CT slice, 512x512, Image width 472 mm

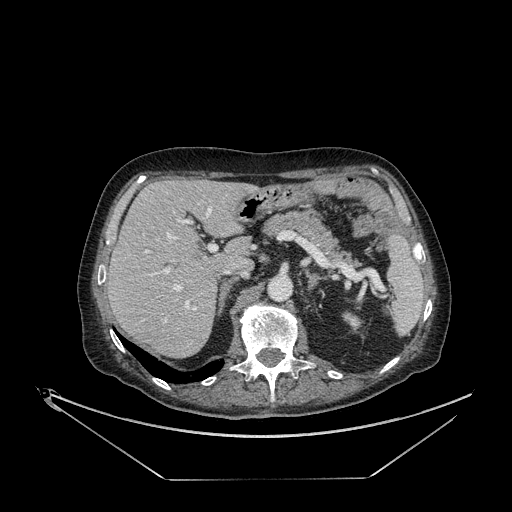 The kidney lies within (left=343, top=313, right=360, bottom=328). The liver is located at (left=108, top=180, right=257, bottom=358).